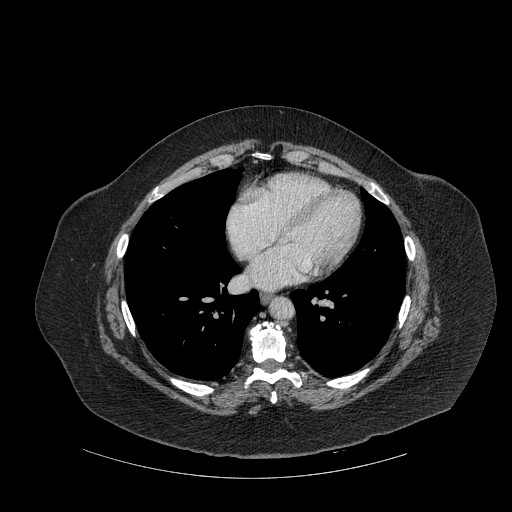

Thorax. CT slice. 11 bone regions appear at 153 188 162 198, 122 301 134 335, 405 237 415 259, 271 391 276 402, 117 234 127 257, 171 379 213 395, 256 153 270 159, 327 369 368 388, 250 322 285 362, 246 368 301 387, 399 296 410 327. 2 lung regions appear at 125 168 259 380, 291 190 405 376.